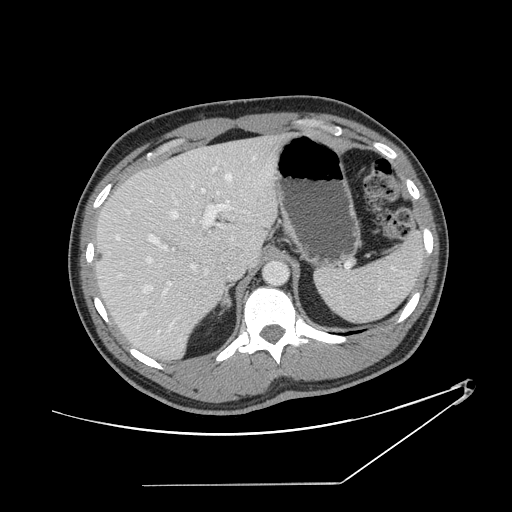 CT scan slice. Liver.
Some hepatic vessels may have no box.
{"partial": true, "hepatic_vessel": {"n_total": 23, "boxes": ["(left=148, top=234, right=157, bottom=242)", "(left=191, top=264, right=195, bottom=269)", "(left=167, top=282, right=170, bottom=286)", "(left=201, top=189, right=204, bottom=192)", "(left=217, top=224, right=225, bottom=227)", "(left=139, top=313, right=145, bottom=317)", "(left=116, top=236, right=119, bottom=239)", "(left=201, top=201, right=229, bottom=224)", "(left=169, top=320, right=174, bottom=329)", "(left=171, top=211, right=177, bottom=218)", "(left=118, top=273, right=122, bottom=277)", "(left=144, top=285, right=152, bottom=292)", "(left=162, top=244, right=166, bottom=249)", "(left=147, top=258, right=151, bottom=261)", "(left=225, top=174, right=231, bottom=180)"]}}